Slice 47/98. 512x512 px. Computed tomography.

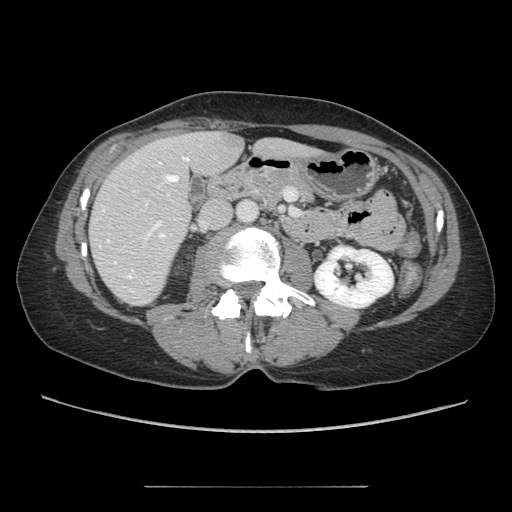

The pancreas is bounded by (224,164,316,212).